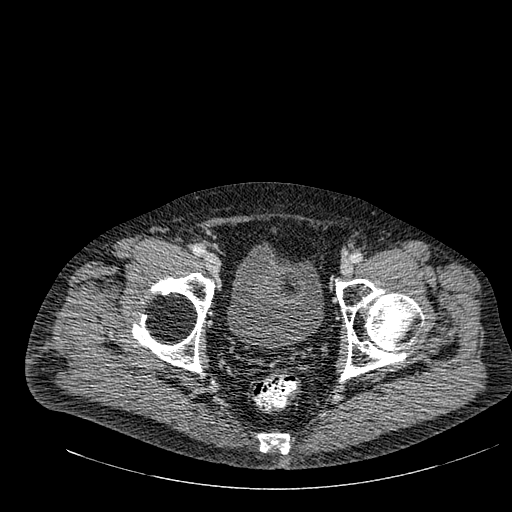
CT. Image size 512x512. The urinary bladder is at (x1=227, y1=242, x2=323, y2=349).